Image size 512x512; CT scan slice; Slice index 21; Field of view 450x450 mm

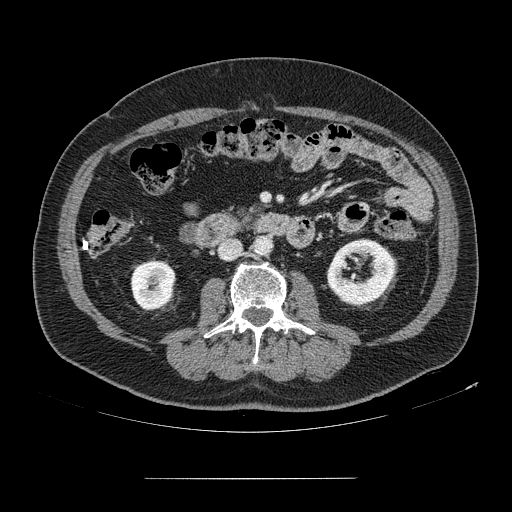 The pancreatic tumor lies within {"x1": 250, "y1": 203, "x2": 264, "y2": 223}. The pancreas lies within {"x1": 230, "y1": 201, "x2": 266, "y2": 231}.